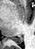
Medial temporal lobe. 35x49 px. MRI.
{
  "posterior_hippocampus": [
    "box(10, 35, 23, 43)"
  ]
}